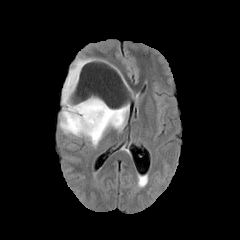
FLAIR MR image.
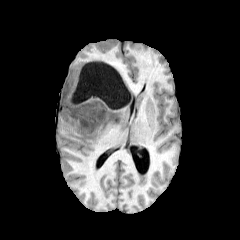
Same slice, T1-weighted magnetic resonance.
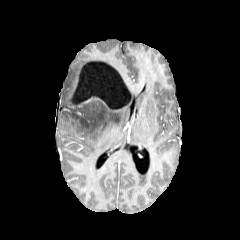
Post-contrast T1-weighted MR image.
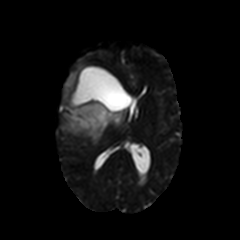
Same slice, T2-weighted magnetic resonance.
Image size 240x240.
• non-enhancing tumor core: box=[72, 72, 126, 119]; box=[71, 106, 98, 129]
• edema: box=[59, 57, 129, 145]